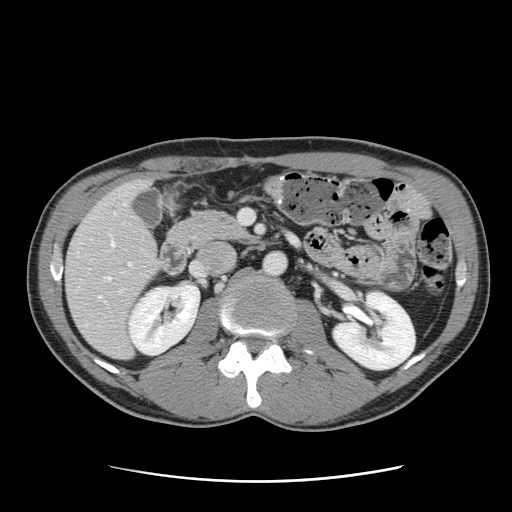 CT slice. Abdomen. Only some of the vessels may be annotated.
{
  "hepatic_vessel": [
    "x1=97, y1=296, x2=101, y2=300",
    "x1=104, y1=276, x2=110, y2=279",
    "x1=120, y1=289, x2=121, y2=292",
    "x1=110, y1=236, x2=114, y2=246",
    "x1=128, y1=263, x2=131, y2=265",
    "x1=123, y1=203, x2=125, y2=204"
  ]
}